FLAIR MR image.
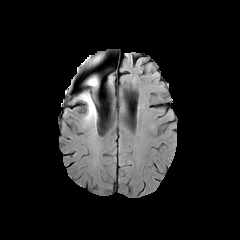
T1-weighted MRI.
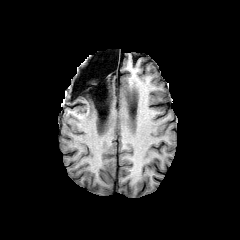
Post-contrast T1-weighted MR image.
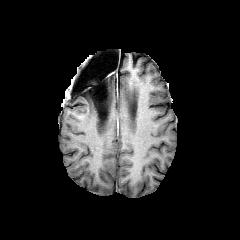
T2-weighted MR.
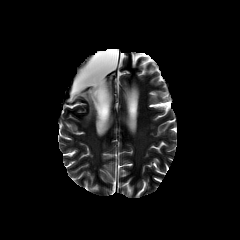
Brain. Image size 240x240.
The edema is located at 76, 92, 98, 128. 2 non-enhancing tumor core regions appear at 86, 56, 97, 65; 86, 76, 97, 108.